Brain
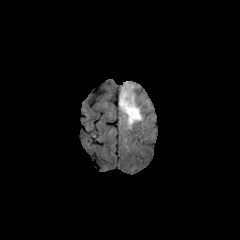
FLAIR magnetic resonance.
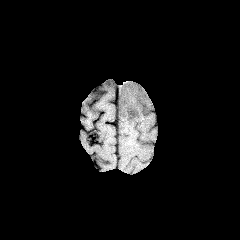
T1-weighted MR.
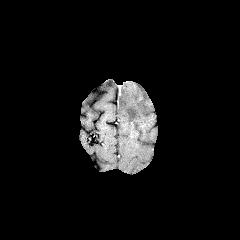
Post-contrast T1-weighted MRI.
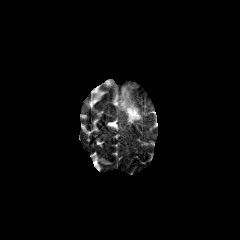
Same slice, T2-weighted MR image.
The edema is bounded by x1=118, y1=83, x2=145, y2=126.